CT; Image width 477 mm 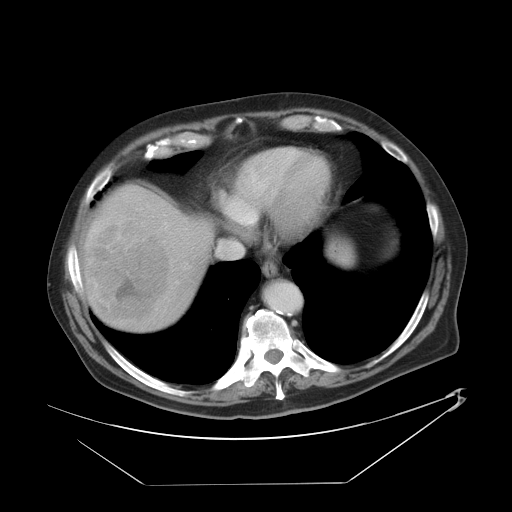 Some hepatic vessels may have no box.
{
  "hepatic_vessel": [
    "230,243,242,256",
    "218,245,221,251"
  ],
  "liver_tumor": [
    "86,223,170,320"
  ]
}